CT slice. Abdomen. Field of view 341 mm wide, 2.50 mm slice spacing.

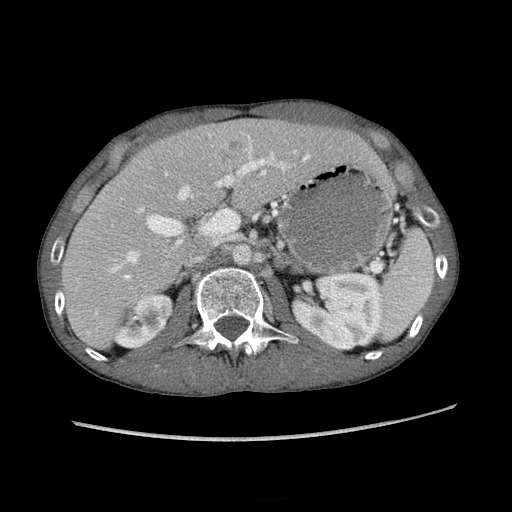

Annotated regions:
• liver: (58,119,378,349)
• kidney: (115,295,171,346), (296,273,383,348)
• hepatic lesion: (220,141,242,161)